FLAIR magnetic resonance.
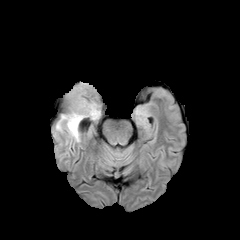
T1-weighted MR.
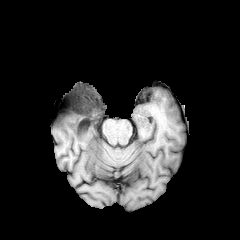
Post-contrast T1-weighted MRI.
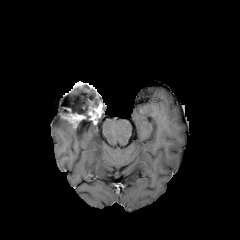
T2-weighted magnetic resonance.
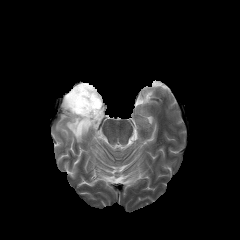
Image size 240x240
Segmented structures:
• non-enhancing tumor core: (x1=64, y1=90, x2=95, y2=114)
• enhancing tumor: (x1=71, y1=83, x2=95, y2=93), (x1=62, y1=91, x2=103, y2=127)
• edema: (x1=56, y1=114, x2=88, y2=141)